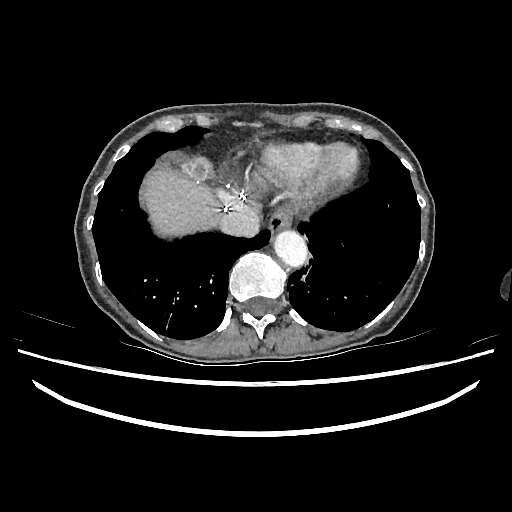
Computed tomography

The liver is at rect(144, 172, 223, 237).